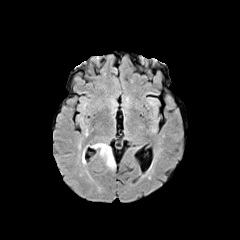
FLAIR MR image.
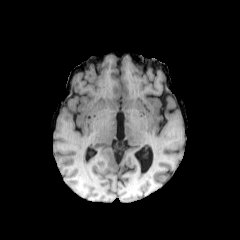
T1-weighted magnetic resonance.
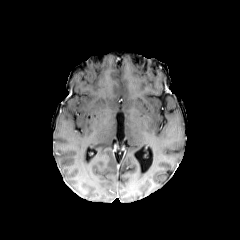
Post-contrast T1-weighted magnetic resonance.
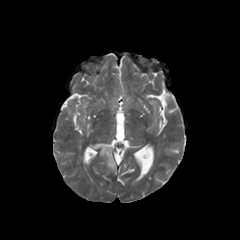
T2-weighted magnetic resonance.
Head
The edema lies within 90:143:116:170.